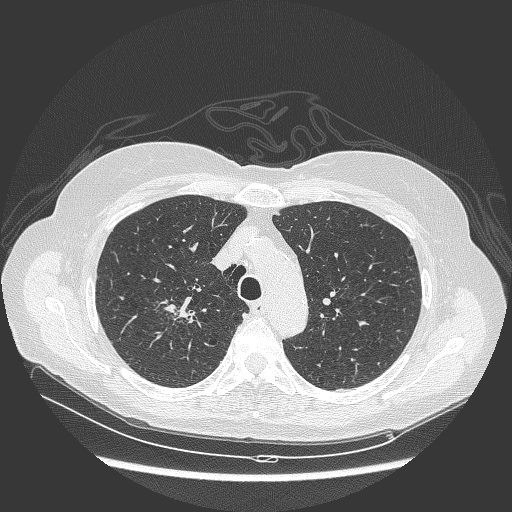
CT slice
<segmentation>
  <lung_tumor>164 303 195 323</lung_tumor>
</segmentation>